Slice 99 of 155 | Brain | 240x240
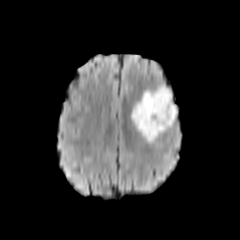
FLAIR MR.
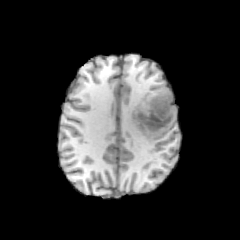
T1-weighted MR image.
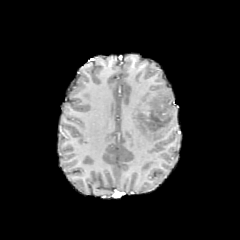
Post-contrast T1-weighted MR of the same slice.
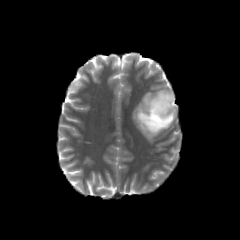
T2-weighted MRI.
Edema at (x1=131, y1=85, x2=177, y2=143).
Non-enhancing tumor core at (x1=138, y1=91, x2=173, y2=131).